240x240; Head; Field of view 240 mm wide, 1.00 mm slice spacing
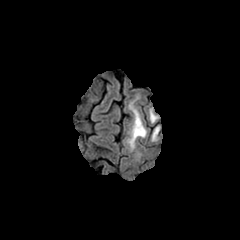
FLAIR MR image.
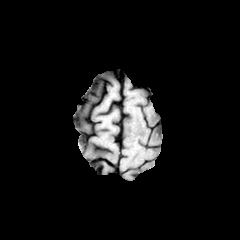
Same slice, T1-weighted MR.
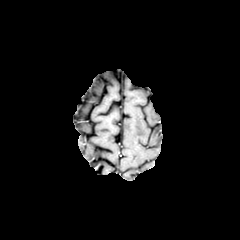
Post-contrast T1-weighted magnetic resonance.
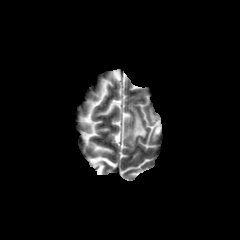
T2-weighted magnetic resonance.
The edema is bounded by (x1=128, y1=107, x2=159, y2=148).